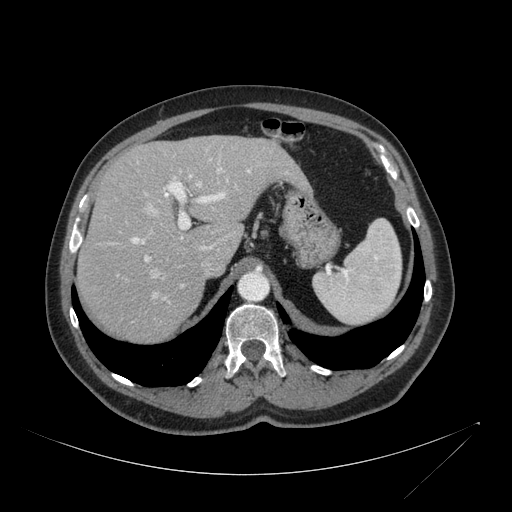

Abdomen. CT slice. 512x512 px.
The liver is located at 77 136 310 342.